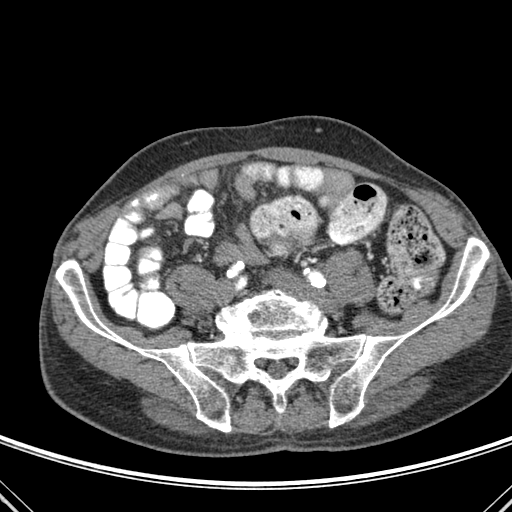

CT scan slice
Bone: bounding box [x1=55, y1=237, x2=489, y2=432].